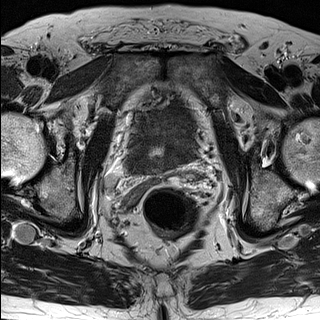
T2-weighted MR image.
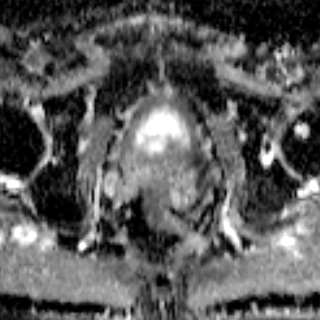
ADC MRI of the same slice.
Pelvis | Image size 320x320
Annotated regions:
* prostate transition zone: left=135, top=145, right=182, bottom=178